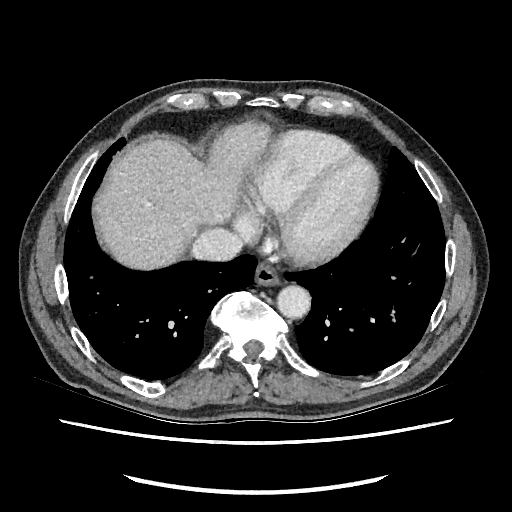 CT scan slice. Abdomen.
liver:
  - [98, 124, 267, 269]